FLAIR MR image.
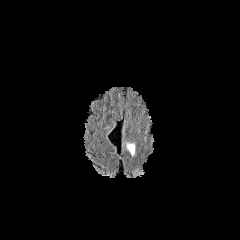
T1-weighted magnetic resonance.
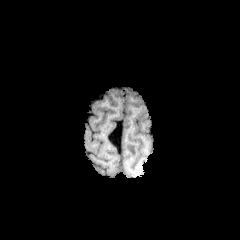
Post-contrast T1-weighted magnetic resonance.
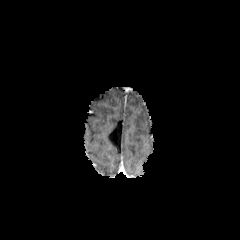
T2-weighted MR.
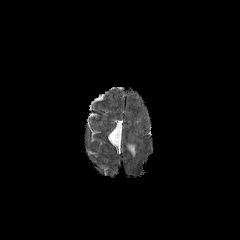
Edema at region(126, 143, 135, 155).